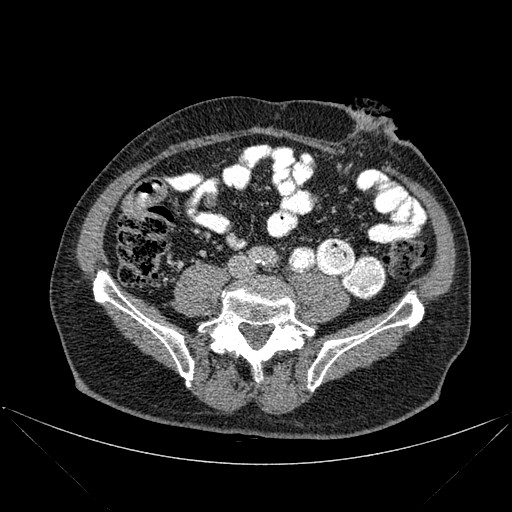
CT scan slice
Bone at bbox(93, 271, 193, 386); bbox(198, 282, 314, 381); bbox(308, 292, 423, 390).